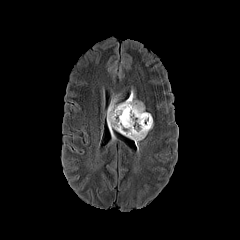
FLAIR MR.
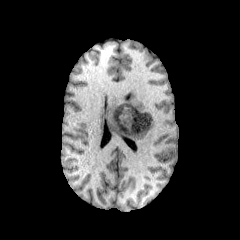
T1-weighted MR image.
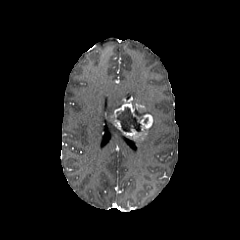
Post-contrast T1-weighted MRI.
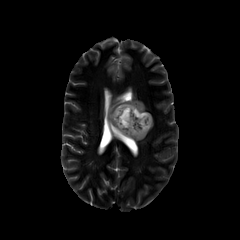
T2-weighted MR.
<segmentation>
  <non-enhancing_tumor_core><bbox>116, 107, 142, 133</bbox>, <bbox>134, 108, 146, 116</bbox></non-enhancing_tumor_core>
  <enhancing_tumor><bbox>110, 95, 152, 141</bbox></enhancing_tumor>
  <edema><bbox>106, 98, 122, 134</bbox></edema>
</segmentation>